Head | Image size 240x240
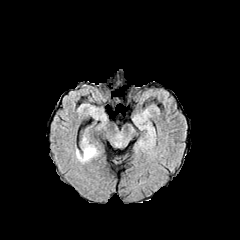
FLAIR magnetic resonance.
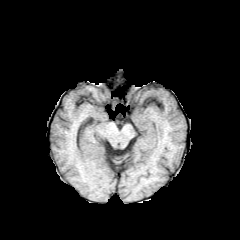
Same slice, T1-weighted magnetic resonance.
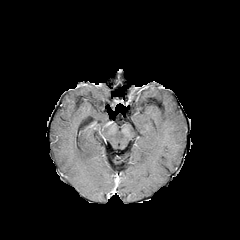
Same slice, post-contrast T1-weighted magnetic resonance.
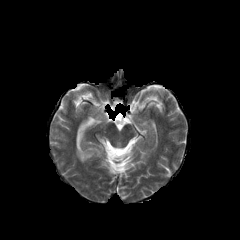
T2-weighted MR.
edema: region(76, 146, 99, 162)